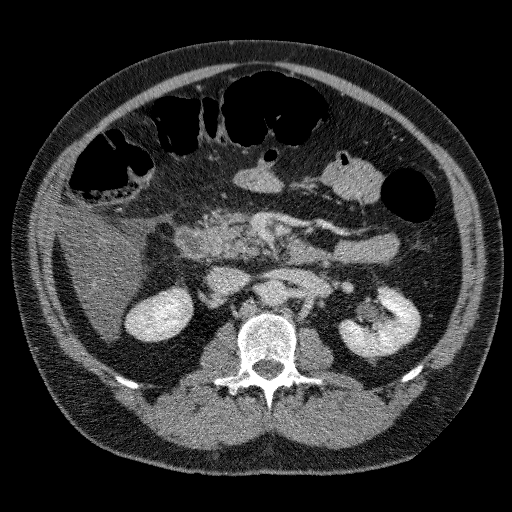 CT

Kidney: 126, 289, 190, 338; 341, 288, 418, 355.
Liver: 58, 206, 139, 337.
Hepatic lesion: 126, 243, 138, 250.